Abdomen | Slice 65 of 112 | CT scan slice | Field of view 395 mm wide, 2.50 mm slice spacing
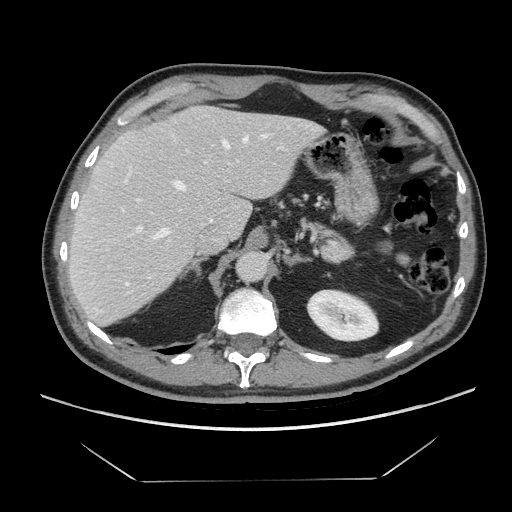 The pancreas is located at (left=319, top=227, right=352, bottom=261).